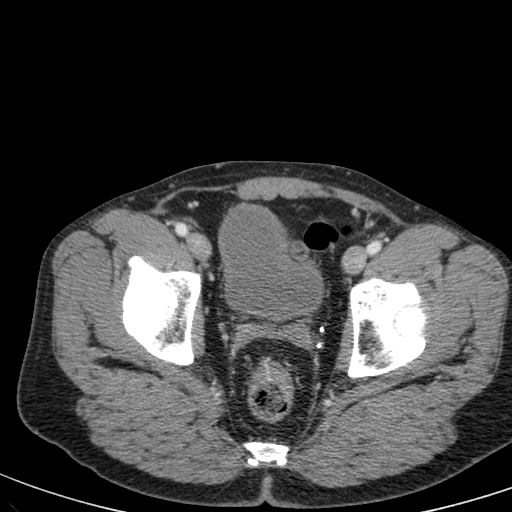
CT slice.

urinary bladder: box(219, 203, 322, 319)